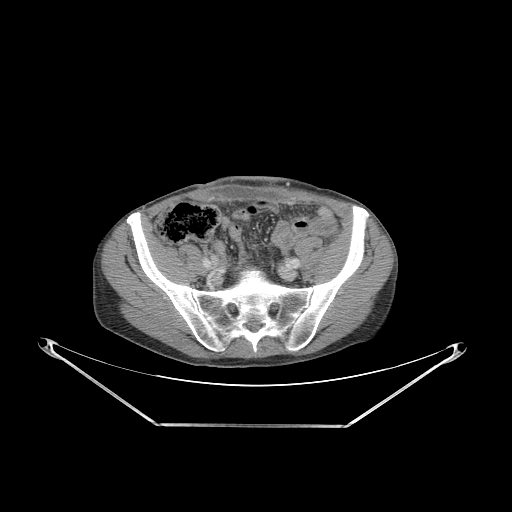
Computed tomography

Annotated regions:
* bone: 127:207:368:350